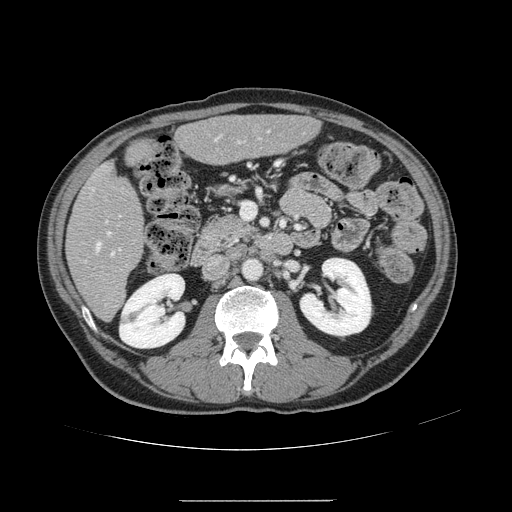 Liver. CT. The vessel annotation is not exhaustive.
hepatic vessel: left=111, top=252, right=113, bottom=255; left=118, top=248, right=120, bottom=250; left=215, top=135, right=221, bottom=140; left=96, top=242, right=100, bottom=251; left=238, top=141, right=244, bottom=142; left=106, top=221, right=107, bottom=222; left=107, top=232, right=110, bottom=235; left=91, top=188, right=93, bottom=190